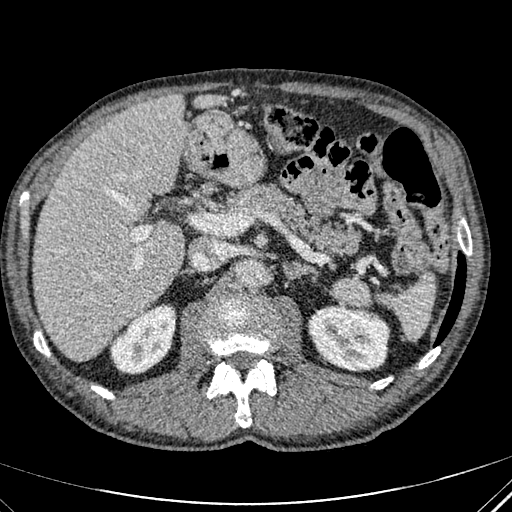 CT slice, 512x512 px

<segmentation>
  <liver><box>34,96,187,360</box>, <box>203,184,212,193</box>, <box>195,95,219,106</box></liver>
  <kidney><box>310,307,387,369</box>, <box>112,306,174,372</box></kidney>
  <focal_liver_lesion><box>160,96,175,107</box></focal_liver_lesion>
</segmentation>